Slice 88 of 134; Computed tomography
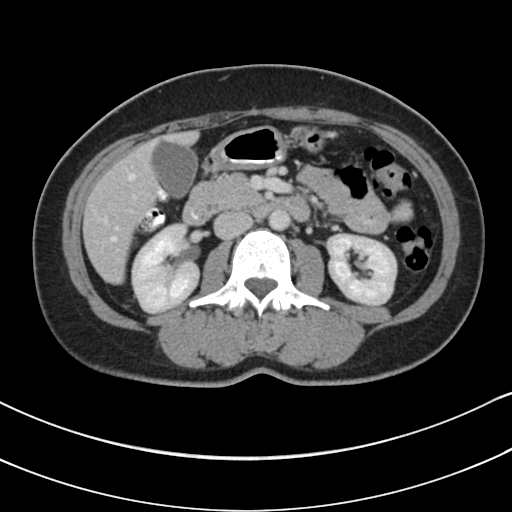
Annotated regions:
• pancreas: 199 171 263 216